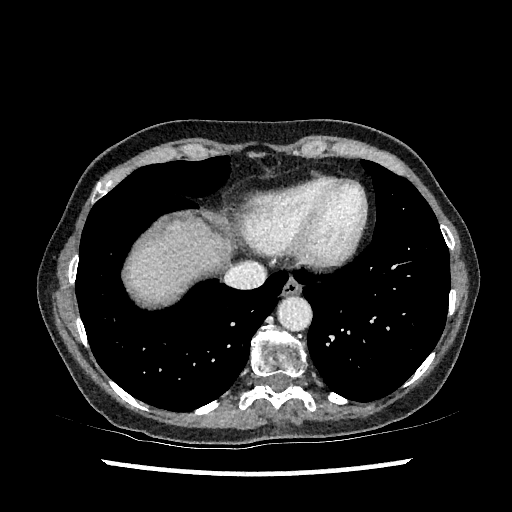
Image size 512x512. Liver. CT. • liver: 126, 220, 229, 304